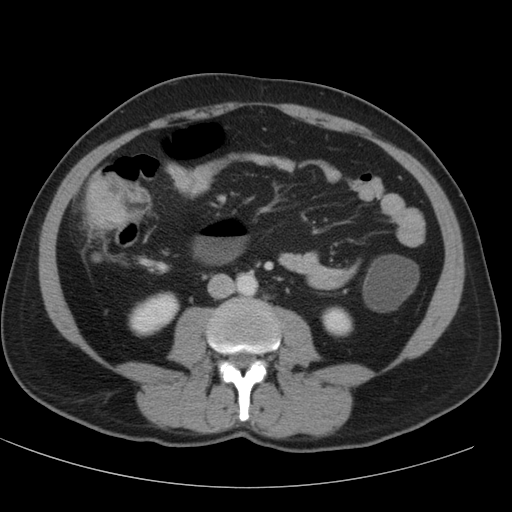 512x512. Abdomen. CT scan slice.

Kidney = 130:293:178:334, 323:308:350:334.